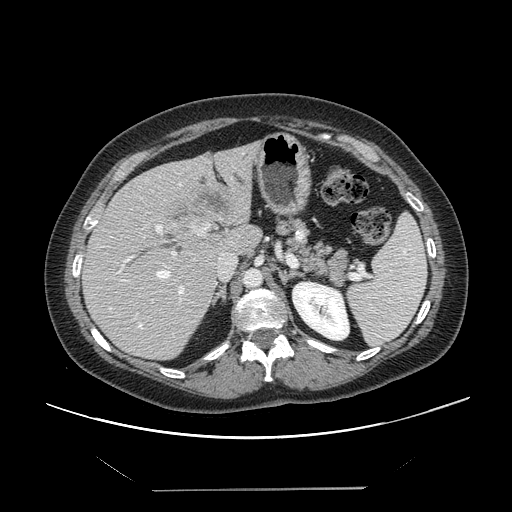

512x512 | CT scan slice
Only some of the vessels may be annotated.
{"hepatic_vessel": ["[177,285,186,296]", "[155,224,162,233]", "[117,269,121,273]", "[156,264,171,280]", "[179,298,181,302]", "[123,256,132,264]", "[217,253,235,279]", "[122,280,125,280]", "[139,324,142,327]", "[171,252,175,257]", "[109,307,112,310]"], "liver_tumor": ["[169,184,237,239]"]}